Computed tomography
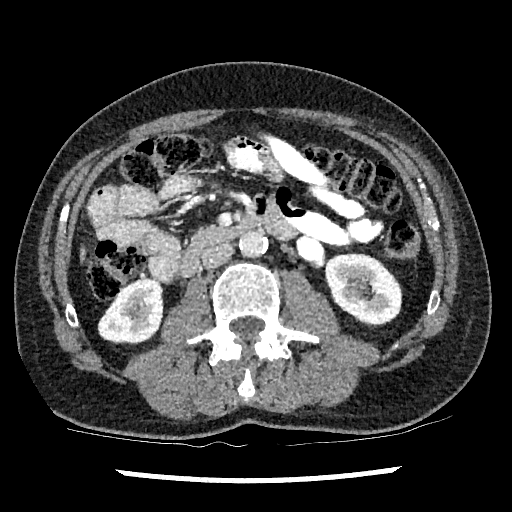
Kidney — 99:280:162:341, 326:255:400:323.
Liver — 79:249:85:261.